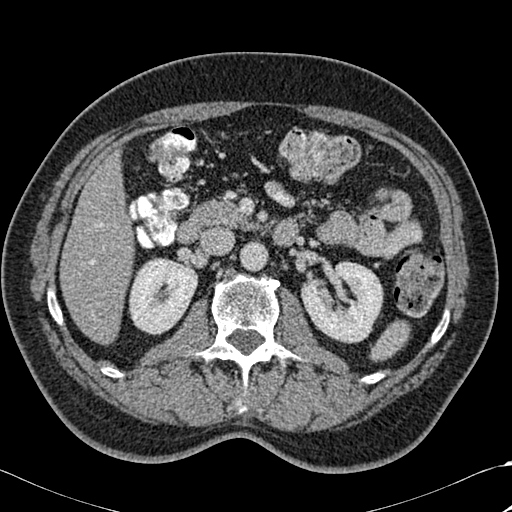

CT image | 512x512
{
  "bone": [
    {"x1": 198, "y1": 276, "x2": 294, "y2": 384},
    {"x1": 432, "y1": 318, "x2": 448, "y2": 342},
    {"x1": 103, "y1": 367, "x2": 121, "y2": 377},
    {"x1": 237, "y1": 393, "x2": 249, "y2": 411},
    {"x1": 48, "y1": 291, "x2": 61, "y2": 323},
    {"x1": 363, "y1": 373, "x2": 380, "y2": 383}
  ],
  "kidney": [
    {"x1": 302, "y1": 262, "x2": 381, "y2": 342},
    {"x1": 130, "y1": 259, "x2": 196, "y2": 333}
  ],
  "liver": [
    {"x1": 61, "y1": 151, "x2": 133, "y2": 341}
  ]
}